MRI slice, Hippocampus 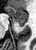
posterior_hippocampus:
  - bbox=[18, 23, 25, 26]
anterior_hippocampus:
  - bbox=[7, 6, 27, 22]